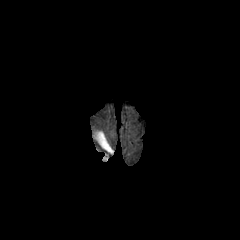
FLAIR MR image.
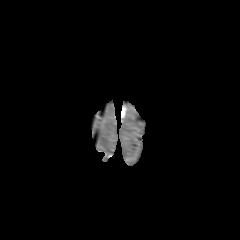
Same slice, T1-weighted MRI.
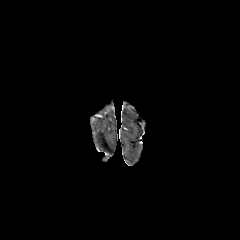
Post-contrast T1-weighted MR image of the same slice.
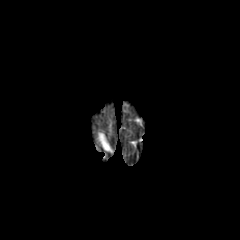
Same slice, T2-weighted MR.
Image size 240x240.
<segmentation>
  <edema>x1=97 y1=132 x2=113 y2=153</edema>
</segmentation>